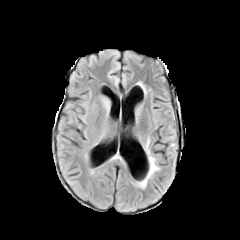
FLAIR magnetic resonance.
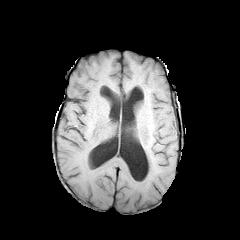
T1-weighted MR.
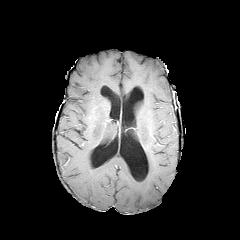
Same slice, post-contrast T1-weighted MR.
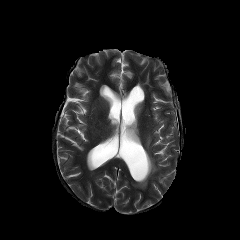
T2-weighted MRI.
Brain.
Edema: bounding box (135, 136, 160, 188).